320x320 px; Slice 48/120; MRI; Cardiac
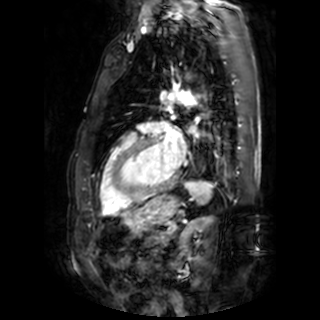
The left atrium lies within bbox(162, 133, 185, 168).